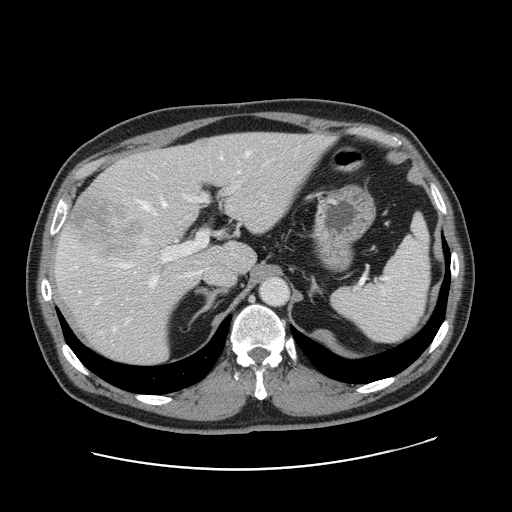

Liver | Computed tomography
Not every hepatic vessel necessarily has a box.
Hepatic vessel: bounding box x1=225 y1=206 x2=232 y2=213, x1=122 y1=262 x2=130 y2=267, x1=90 y1=256 x2=94 y2=259, x1=148 y1=274 x2=157 y2=286, x1=220 y1=156 x2=222 y2=158, x1=237 y1=170 x2=239 y2=172, x1=161 y1=228 x2=224 y2=260, x1=143 y1=239 x2=148 y2=241, x1=126 y1=318 x2=129 y2=321, x1=138 y1=201 x2=150 y2=208, x1=246 y1=151 x2=250 y2=155, x1=154 y1=212 x2=156 y2=214, x1=265 y1=162 x2=267 y2=163, x1=182 y1=192 x2=208 y2=201, x1=162 y1=200 x2=165 y2=205.
Liver tumor: bounding box x1=68 y1=198 x2=141 y2=258.